FLAIR MR image.
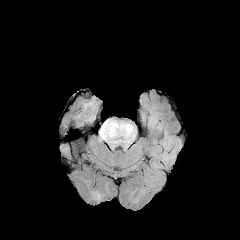
T1-weighted MRI.
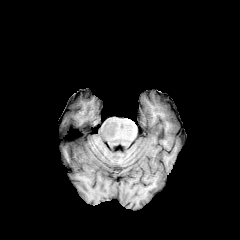
Post-contrast T1-weighted MR image.
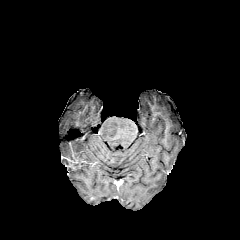
T2-weighted MR.
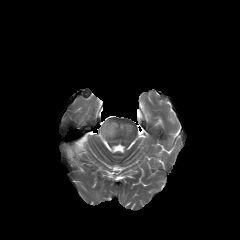
Head; 240x240 px
{"edema": ["(100,122,113,139)"]}